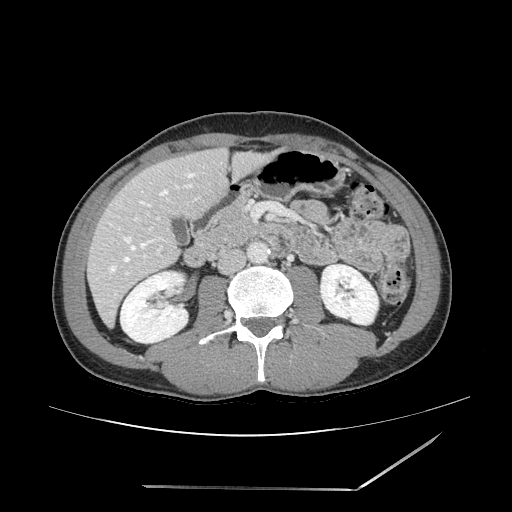 Computed tomography. 512x512.

Annotated regions:
• pancreas: left=196, top=199, right=256, bottom=253